Slice 40 of 49. CT slice. Abdomen.

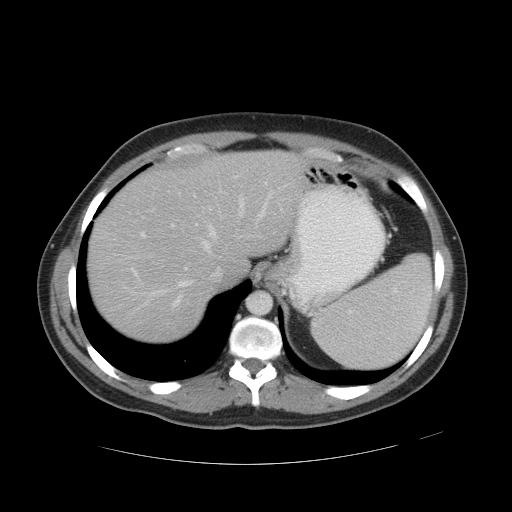 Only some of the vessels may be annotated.
14 hepatic vessel regions appear at 141, 232, 145, 237; 173, 296, 180, 305; 171, 224, 174, 226; 179, 281, 191, 286; 202, 240, 210, 252; 265, 182, 267, 184; 209, 207, 210, 209; 238, 196, 244, 217; 222, 192, 226, 193; 208, 225, 217, 238; 184, 267, 186, 269; 178, 193, 180, 194; 196, 223, 197, 225; 131, 268, 136, 275.